Slice 432/771; CT

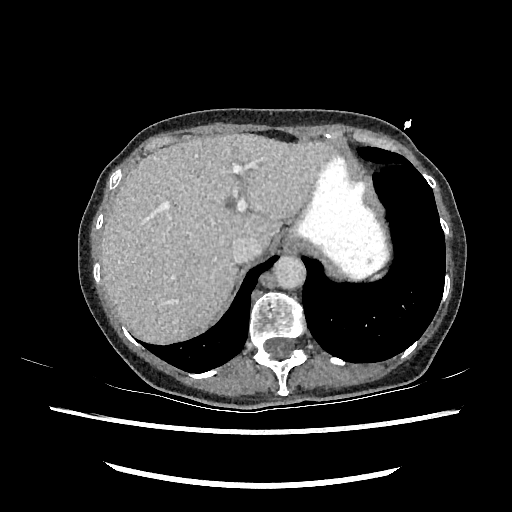 {
  "liver": [
    "<box>102,134,330,342</box>"
  ]
}